Computed tomography, Slice 137/244, Image size 512x512

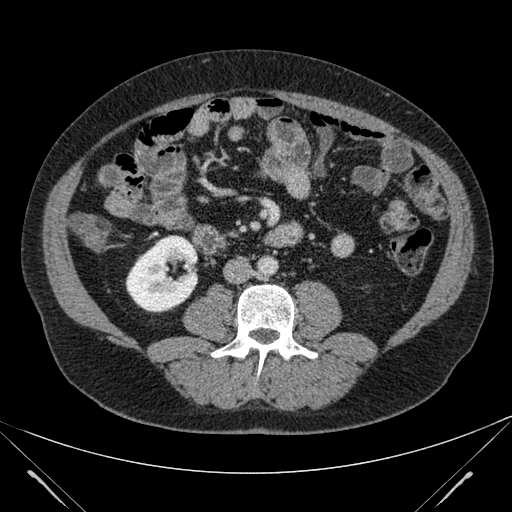 kidney: 127, 236, 196, 311